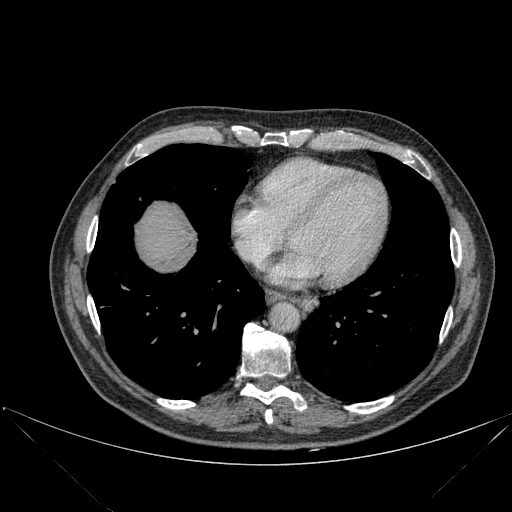

Computed tomography. Image size 512x512.

Liver: x1=136 y1=201 x2=196 y2=265.
Lung: x1=296 y1=153 x2=453 y2=401, x1=87 y1=144 x2=264 y2=398.
Bone: x1=450 y1=228 x2=461 y2=266, x1=345 y1=396 x2=393 y2=413, x1=86 y1=216 x2=97 y2=251, x1=265 y1=409 x2=272 y2=423, x1=241 y1=323 x2=290 y2=376, x1=405 y1=152 x2=414 y2=162, x1=87 y1=296 x2=99 y2=331, x1=261 y1=132 x2=287 y2=145, x1=241 y1=384 x2=306 y2=410, x1=136 y1=144 x2=145 y2=156, x1=440 y1=311 x2=452 y2=341, x1=157 y1=399 x2=194 y2=409.